CT slice 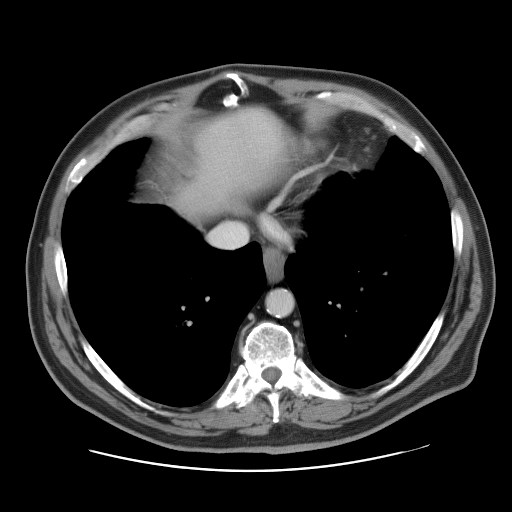
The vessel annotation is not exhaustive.
The hepatic vessel lies within box=[210, 224, 249, 247].